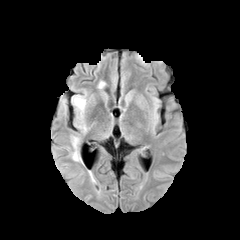
FLAIR MRI.
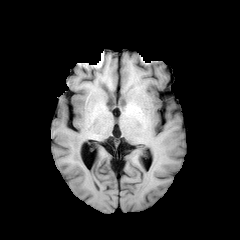
T1-weighted magnetic resonance.
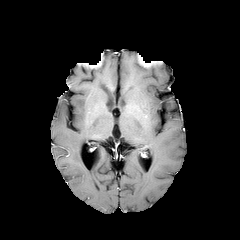
Same slice, post-contrast T1-weighted MRI.
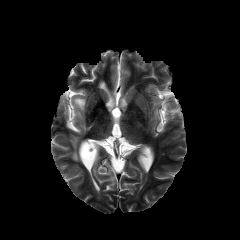
T2-weighted MR.
edema: 70:92:89:133, 70:135:81:161